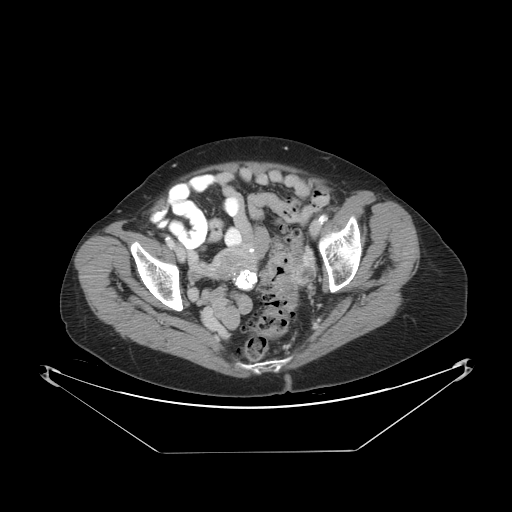
CT
Segmented structures:
• colon tumor: [x1=259, y1=252, x2=294, y2=298]